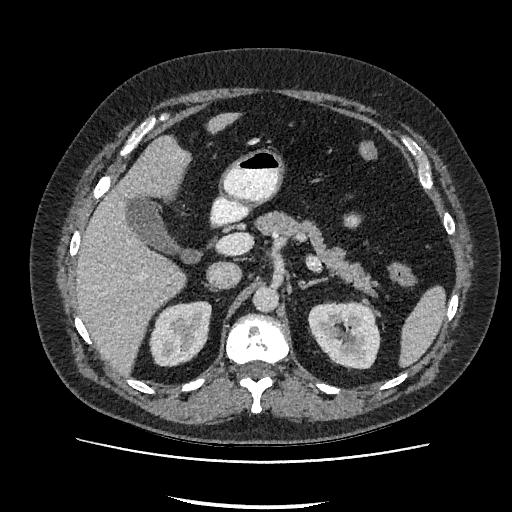
Computed tomography
2 liver regions appear at <bbox>210, 113, 238, 132</bbox>, <bbox>77, 135, 189, 375</bbox>. 2 kidney regions are located at <bbox>309, 304, 378, 367</bbox>, <bbox>151, 302, 210, 365</bbox>.